240x240 px | Head | Field of view 240x240 mm
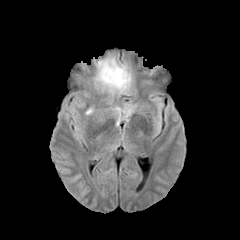
FLAIR magnetic resonance.
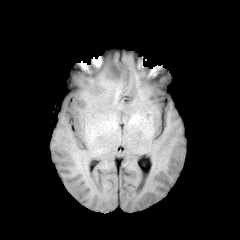
T1-weighted magnetic resonance of the same slice.
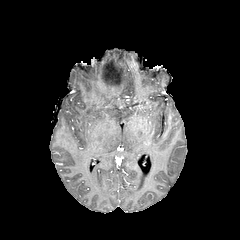
Same slice, post-contrast T1-weighted magnetic resonance.
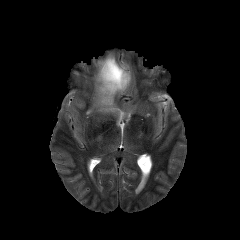
T2-weighted MR image.
2 non-enhancing tumor core regions are bounded by (left=107, top=63, right=117, bottom=72), (left=96, top=68, right=114, bottom=93). 2 edema regions appear at (left=112, top=106, right=129, bottom=125), (left=91, top=54, right=132, bottom=109).